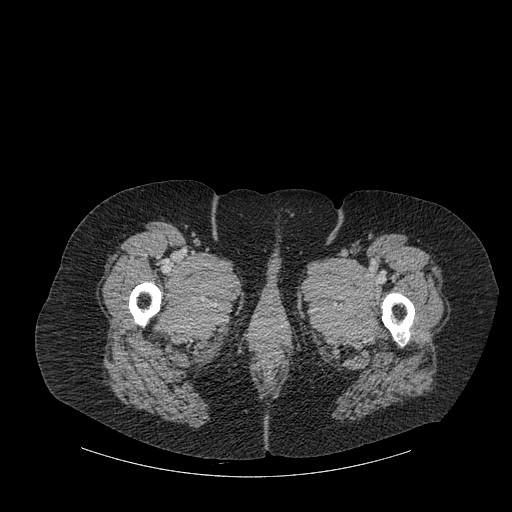 Image size 512x512, CT
Bone: 382 293 414 345, 129 282 161 325.